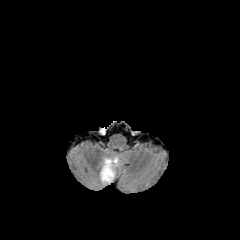
FLAIR MRI.
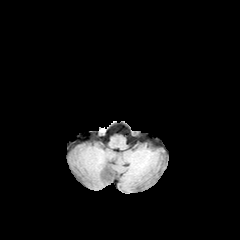
T1-weighted MRI.
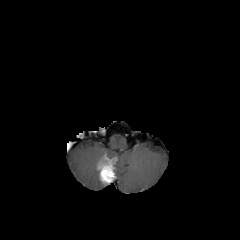
Post-contrast T1-weighted MRI of the same slice.
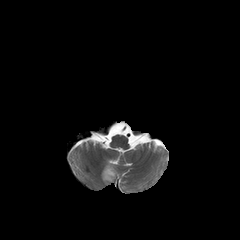
Same slice, T2-weighted MR.
240x240 px.
edema: (104,158,117,170) | enhancing tumor: (101,167,112,178) | non-enhancing tumor core: (101,172,114,183)